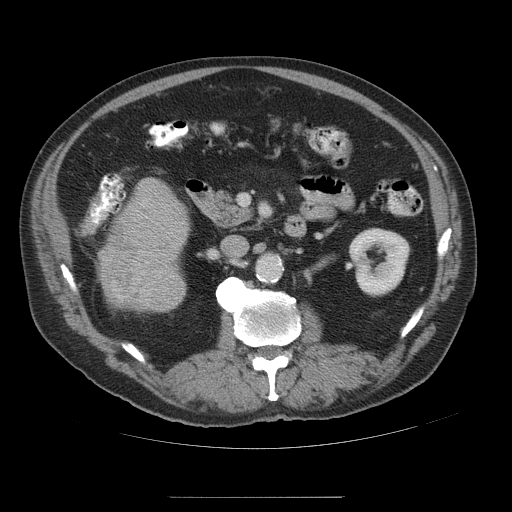

Computed tomography | Liver
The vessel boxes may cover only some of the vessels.
liver tumor: region(100, 219, 137, 289)